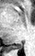 MRI, Medial temporal lobe
The posterior hippocampus is at (10,42,22,49).